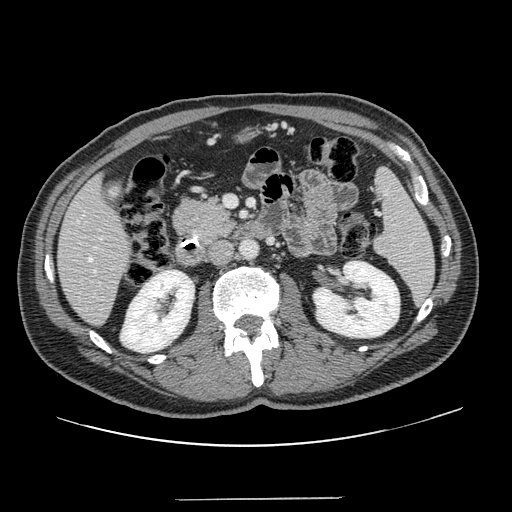
CT scan slice.
The pancreas appears at x1=170 y1=194 x2=239 y2=248. The pancreatic tumor is located at x1=193 y1=205 x2=231 y2=244.